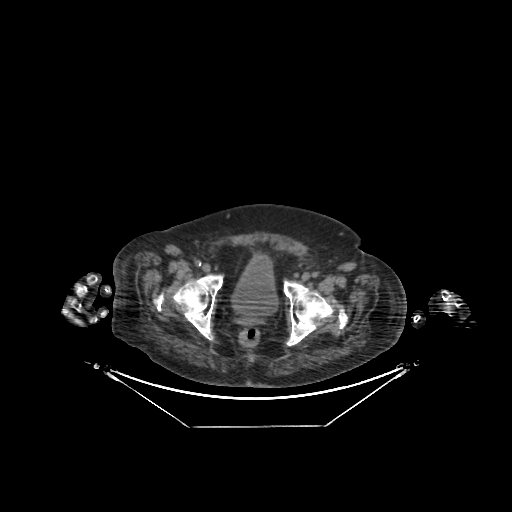
Pelvis | Image size 512x512 | CT image
Annotated regions:
• urinary bladder: [x1=231, y1=252, x2=278, y2=317]